Slice 440 of 986 | CT image 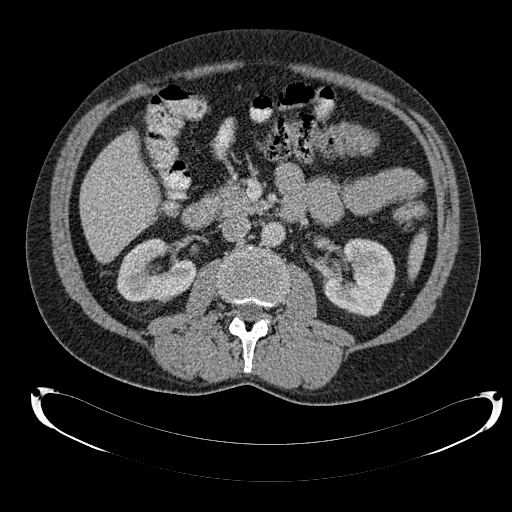
Kidney at bbox=[317, 239, 394, 315]; bbox=[117, 239, 195, 300].
Liver at bbox=[80, 133, 157, 262].